Brain.
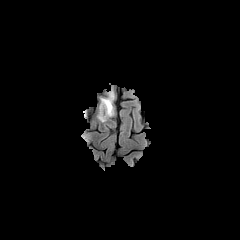
FLAIR magnetic resonance.
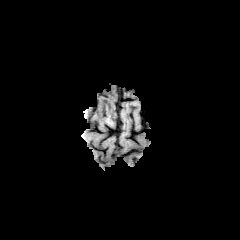
T1-weighted MR.
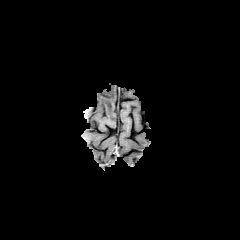
Same slice, post-contrast T1-weighted MR.
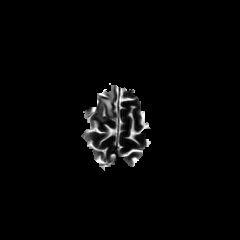
T2-weighted magnetic resonance.
The non-enhancing tumor core is at [98,108,105,119]. The edema is located at [98,98,115,125].